FLAIR MR.
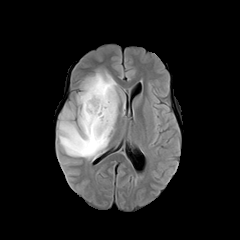
T1-weighted MR image.
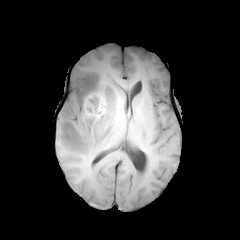
Post-contrast T1-weighted MRI.
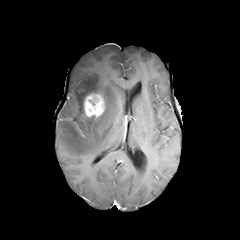
T2-weighted MRI.
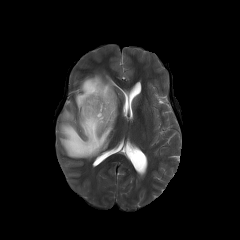
The enhancing tumor lies within x1=85 y1=95 x2=104 y2=116. The edema lies within x1=56 y1=72 x2=122 y2=161. The non-enhancing tumor core is bounded by x1=88 y1=93 x2=98 y2=105.